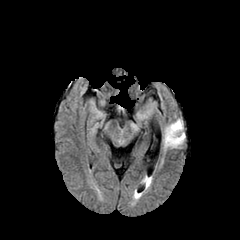
FLAIR MR image.
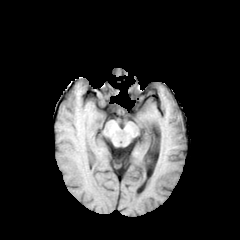
Same slice, T1-weighted MR image.
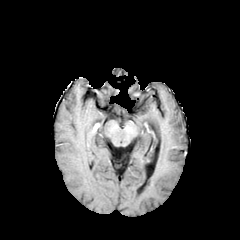
Same slice, post-contrast T1-weighted MR.
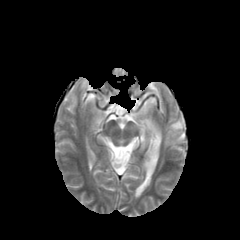
T2-weighted MR image of the same slice.
240x240 px; Brain
The edema is located at (left=164, top=119, right=184, bottom=147).